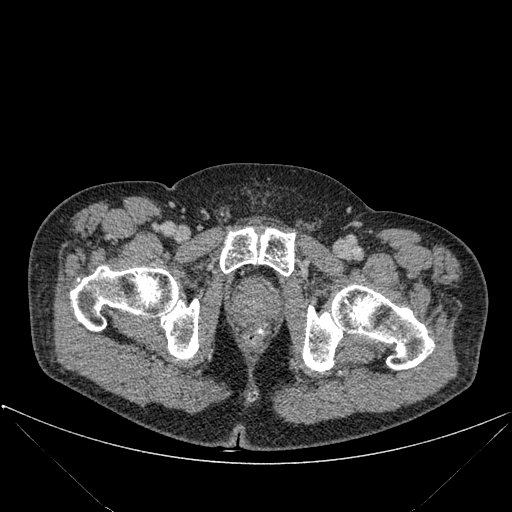

CT
Bone: [70, 266, 199, 359], [220, 227, 294, 275], [303, 285, 434, 371].